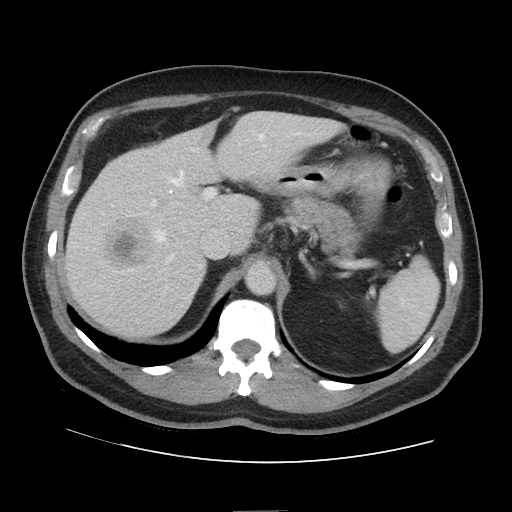

Liver; 512x512 px; CT scan slice
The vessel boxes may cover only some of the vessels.
Findings:
• hepatic vessel: box=[150, 198, 156, 208]
• liver tumor: box=[100, 215, 154, 272]